Field of view 240x240 mm, Head
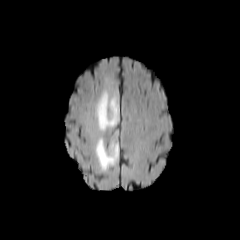
FLAIR MRI.
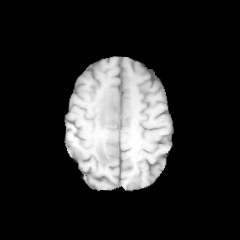
T1-weighted magnetic resonance.
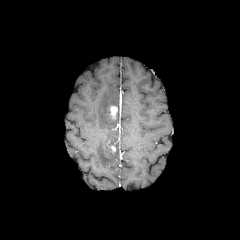
Post-contrast T1-weighted MR.
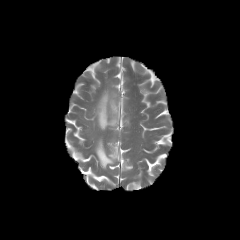
T2-weighted magnetic resonance.
enhancing tumor: [x1=108, y1=105, x2=117, y2=119] | edema: [x1=95, y1=136, x2=118, y2=169], [x1=97, y1=91, x2=119, y2=129]